240x240 px; Image width 240 mm; Slice index 93
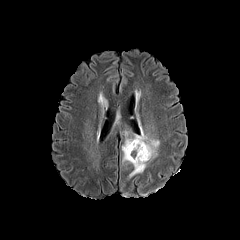
FLAIR MRI.
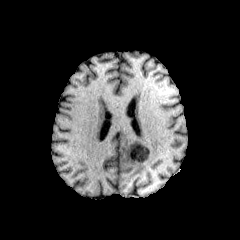
T1-weighted MR image of the same slice.
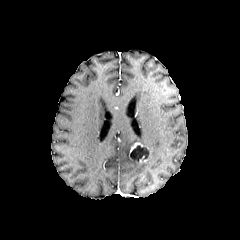
Post-contrast T1-weighted MR image of the same slice.
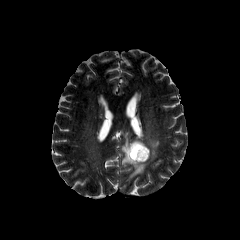
T2-weighted MRI.
<segmentation>
  <non-enhancing_tumor_core>130,145,149,162</non-enhancing_tumor_core>
  <edema>121,121,160,178</edema>
</segmentation>